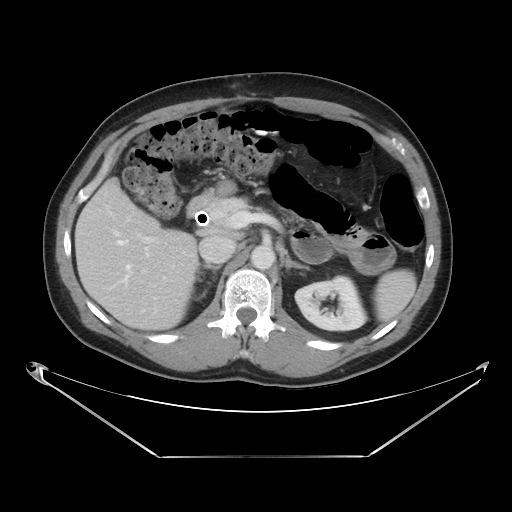
CT image
The pancreas lies within left=199, top=197, right=248, bottom=235. The pancreatic tumor is bounded by left=207, top=198, right=246, bottom=220.